CT slice. Slice 71 of 141. 512x512 px. 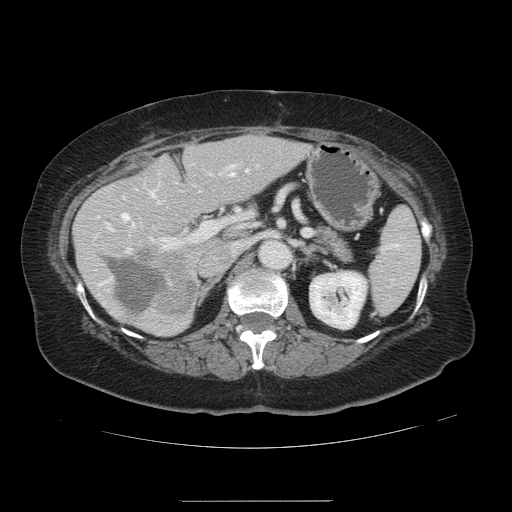
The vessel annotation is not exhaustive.
The liver tumor is bounded by {"x1": 109, "y1": 248, "x2": 194, "y2": 314}. 15 hepatic vessel regions are located at {"x1": 245, "y1": 168, "x2": 247, "y2": 171}, {"x1": 149, "y1": 190, "x2": 154, "y2": 195}, {"x1": 150, "y1": 237, "x2": 154, "y2": 240}, {"x1": 157, "y1": 201, "x2": 159, "y2": 203}, {"x1": 126, "y1": 248, "x2": 130, "y2": 252}, {"x1": 208, "y1": 172, "x2": 210, "y2": 174}, {"x1": 192, "y1": 184, "x2": 194, "y2": 185}, {"x1": 235, "y1": 207, "x2": 238, "y2": 211}, {"x1": 131, "y1": 222, "x2": 133, "y2": 225}, {"x1": 219, "y1": 172, "x2": 221, "y2": 173}, {"x1": 198, "y1": 189, "x2": 199, "y2": 191}, {"x1": 106, "y1": 223, "x2": 110, "y2": 228}, {"x1": 160, "y1": 216, "x2": 233, "y2": 248}, {"x1": 121, "y1": 213, "x2": 128, "y2": 219}, {"x1": 226, "y1": 164, "x2": 234, "y2": 175}.